Head
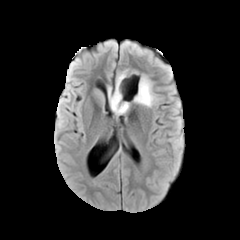
FLAIR MRI.
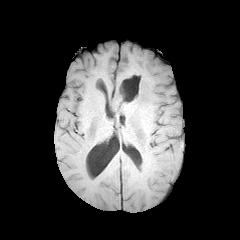
Same slice, T1-weighted MR image.
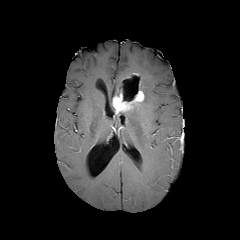
Same slice, post-contrast T1-weighted magnetic resonance.
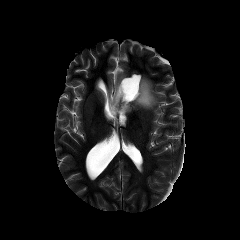
Same slice, T2-weighted MR.
<segmentation>
  <non-enhancing_tumor_core>left=110, top=80, right=121, bottom=114</non-enhancing_tumor_core>
  <edema>left=107, top=86, right=114, bottom=102; left=119, top=72, right=157, bottom=108; left=114, top=70, right=129, bottom=87</edema>
  <enhancing_tumor>left=133, top=90, right=144, bottom=103; left=112, top=93, right=131, bottom=113</enhancing_tumor>
</segmentation>